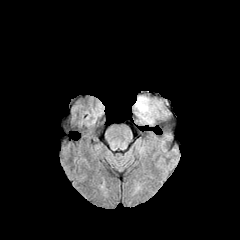
FLAIR MR image.
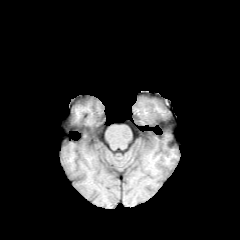
Same slice, T1-weighted MRI.
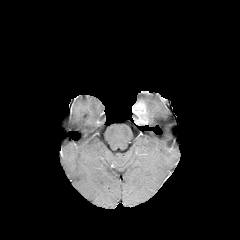
Post-contrast T1-weighted MR image.
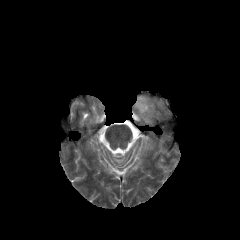
T2-weighted MRI.
Brain
edema:
  - 135:95:162:124
non-enhancing_tumor_core:
  - 138:99:149:122
enhancing_tumor:
  - 135:103:147:124